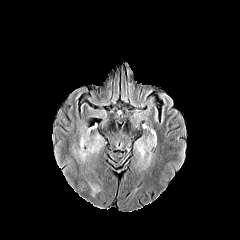
FLAIR magnetic resonance.
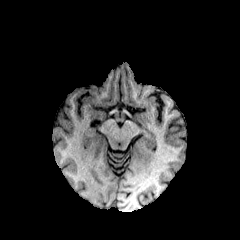
T1-weighted MR.
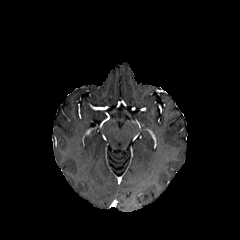
Same slice, post-contrast T1-weighted magnetic resonance.
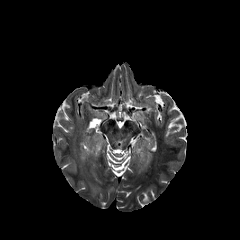
Same slice, T2-weighted magnetic resonance.
Annotated regions:
• edema: bbox(135, 137, 153, 163)